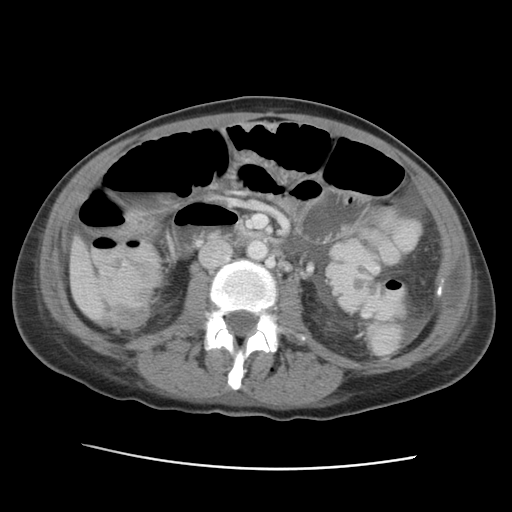

CT slice

Liver — box=[70, 237, 106, 318].